CT scan slice, Abdomen

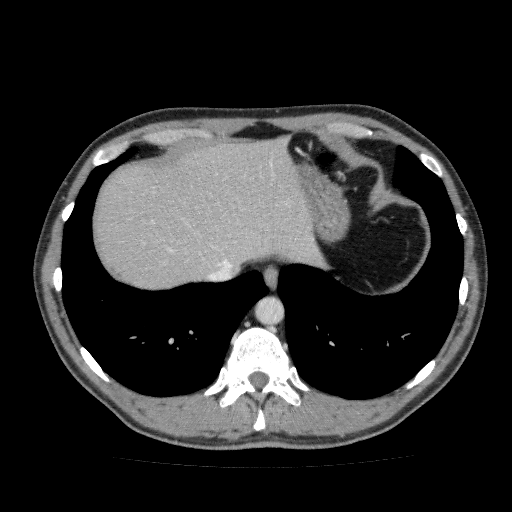

The liver lies within <bbox>94, 133, 331, 289</bbox>.